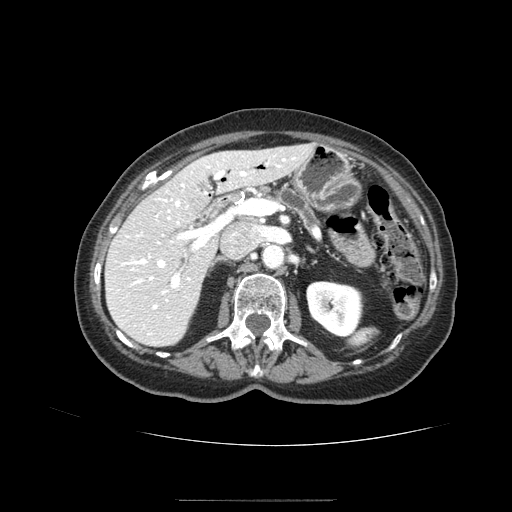 Computed tomography

pancreas:
  - x1=277 y1=189 x2=316 y2=226